Brain
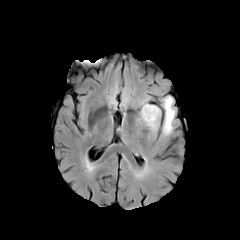
FLAIR MR.
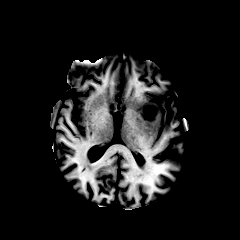
T1-weighted MR image.
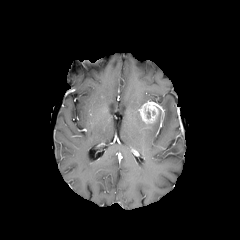
Post-contrast T1-weighted MR image.
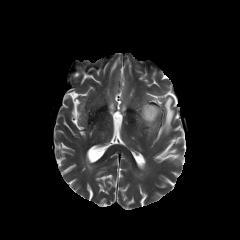
Same slice, T2-weighted MRI.
2 edema regions are bounded by 147:107:160:129, 162:96:174:134. The enhancing tumor is bounded by 140:103:158:123.